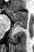

MRI, Medial temporal lobe, Image size 34x52
* posterior hippocampus: <box>15,22,26,28</box>
* anterior hippocampus: <box>9,9,27,21</box>